Brain. Slice index 109. Field of view 240x240 mm.
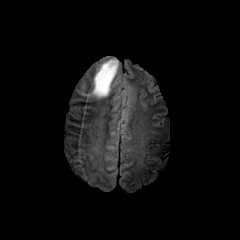
FLAIR MR image.
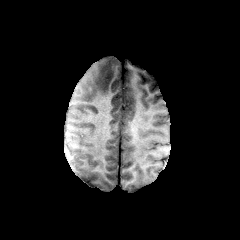
Same slice, T1-weighted MR.
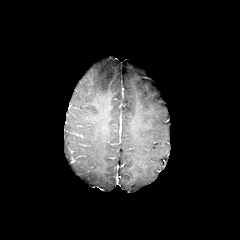
Post-contrast T1-weighted MR image.
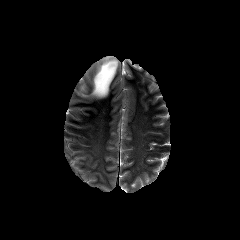
T2-weighted MR.
* edema: (92,59,118,96)